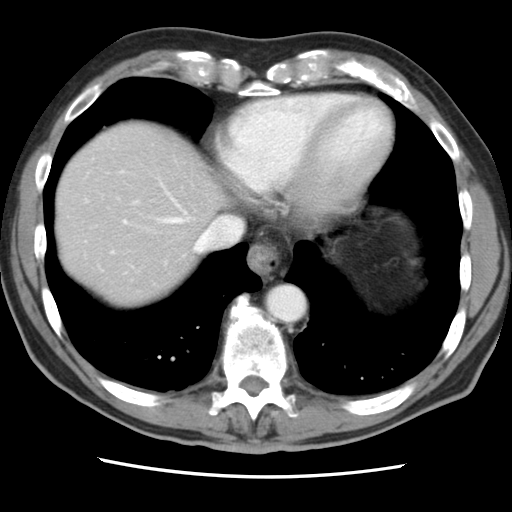

Image size 512x512 | CT slice
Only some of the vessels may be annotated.
Segmented structures:
* hepatic vessel: [123, 220, 126, 222], [183, 210, 186, 213], [163, 218, 184, 222], [112, 251, 113, 253], [121, 171, 123, 172], [135, 201, 137, 203], [170, 195, 178, 205]